CT scan slice. Abdomen. 512x512 px.

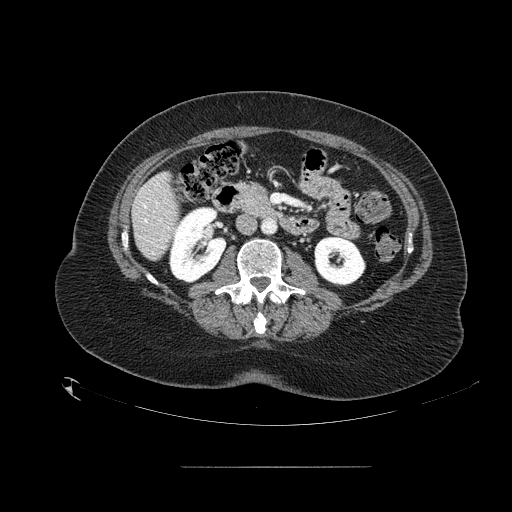
pancreas:
  - [237,182,274,219]